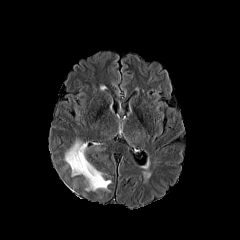
FLAIR magnetic resonance.
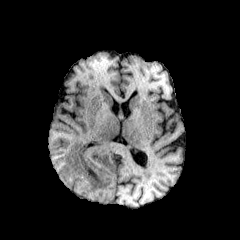
T1-weighted MR image.
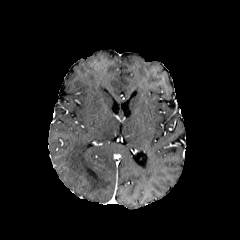
Same slice, post-contrast T1-weighted MRI.
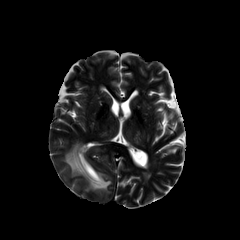
T2-weighted MRI.
edema: region(65, 141, 111, 191)